Slice 116 of 155; 240x240 px; Head
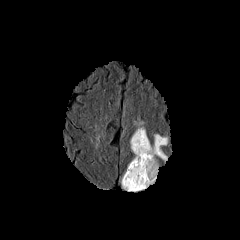
FLAIR MR image.
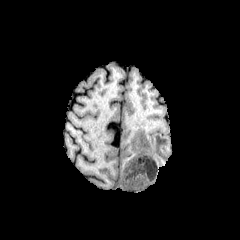
T1-weighted magnetic resonance.
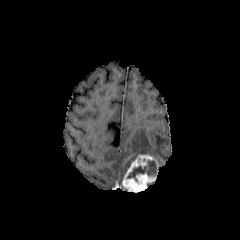
Post-contrast T1-weighted magnetic resonance.
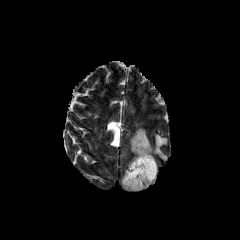
T2-weighted magnetic resonance of the same slice.
edema: [x1=130, y1=126, x2=168, y2=161] | enhancing tumor: [x1=122, y1=154, x2=156, y2=191] | non-enhancing tumor core: [x1=126, y1=160, x2=158, y2=182]